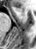

36x49; MRI slice
Anterior hippocampus: bounding box l=12, t=7, r=17, b=8; l=15, t=10, r=18, b=10.